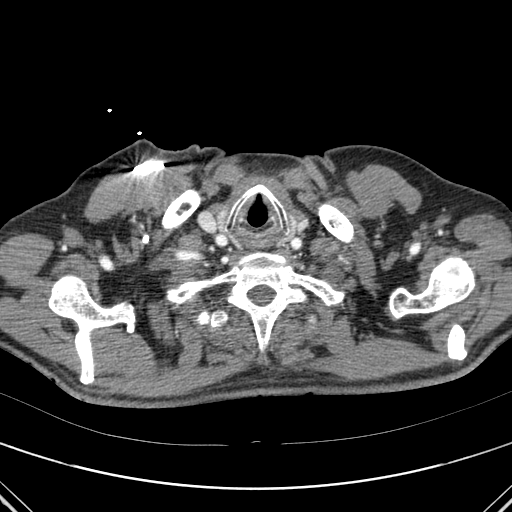

CT scan slice. <segmentation>
  <bone>318, 204, 353, 242; 389, 258, 474, 318; 167, 252, 344, 351; 162, 189, 200, 229; 410, 243, 419, 253; 447, 324, 466, 359; 48, 276, 134, 384</bone>
</segmentation>